Computed tomography; Slice 55/98; 512x512 px

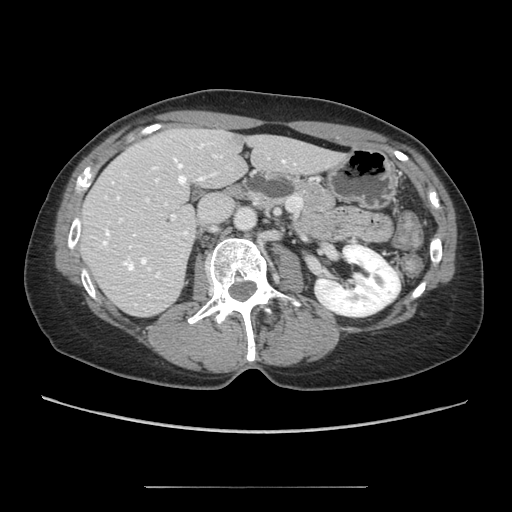 Pancreatic tumor — <box>246,173,295,198</box>.
Pancreas — <box>240,170,336,215</box>.